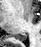 Magnetic resonance, Hippocampus
{
  "posterior_hippocampus": [
    "[15,34,26,40]"
  ]
}